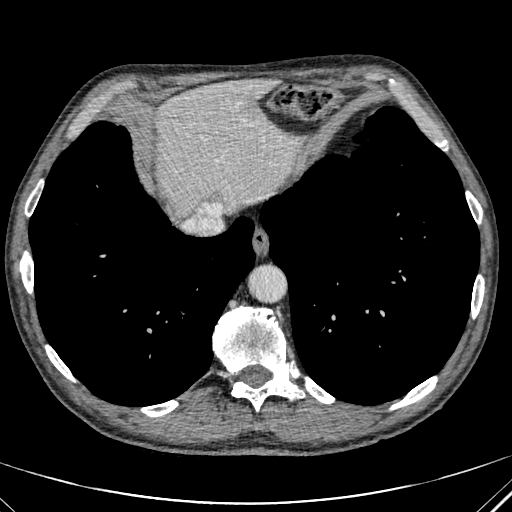

CT | 512x512 | Liver
liver:
  - 157:79:292:214